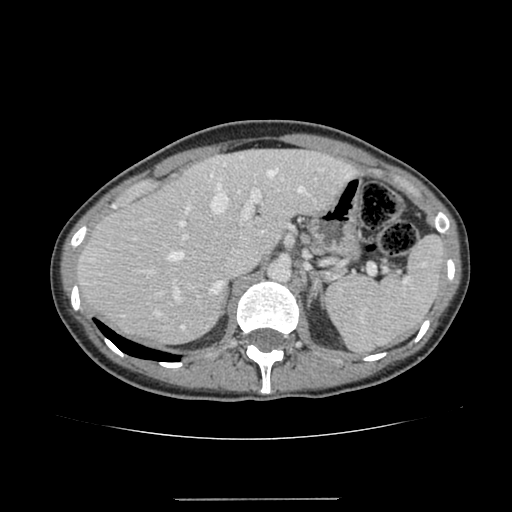 CT scan slice. {"liver": ["(x1=77, y1=150, x2=355, y2=345)"]}